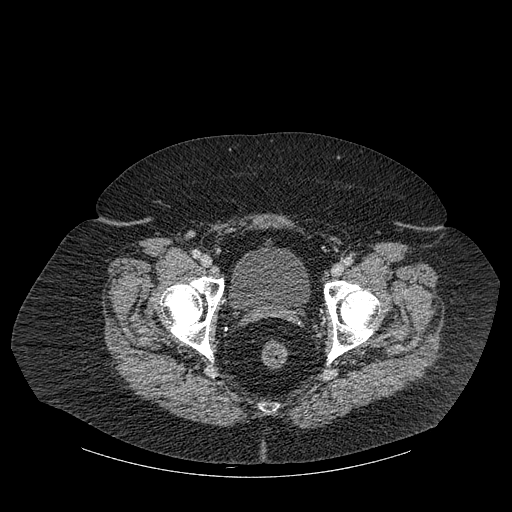
512x512 px. CT. Pelvis.
Bone — <box>160,276,224,360</box>, <box>259,404,278,411</box>, <box>324,281,380,363</box>.
Urinary bladder — <box>230,244,310,322</box>.